512x512 px, Slice 372 of 836, Field of view 400 mm wide, 0.80 mm slice spacing, Computed tomography
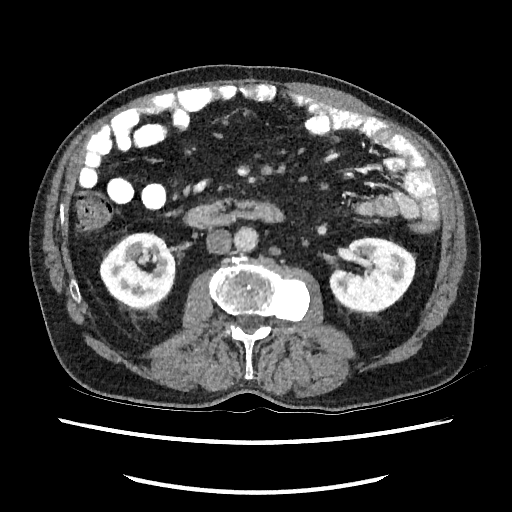
2 kidney regions are located at (100, 233, 176, 312), (330, 238, 415, 315).